CT image; Slice 528 of 908 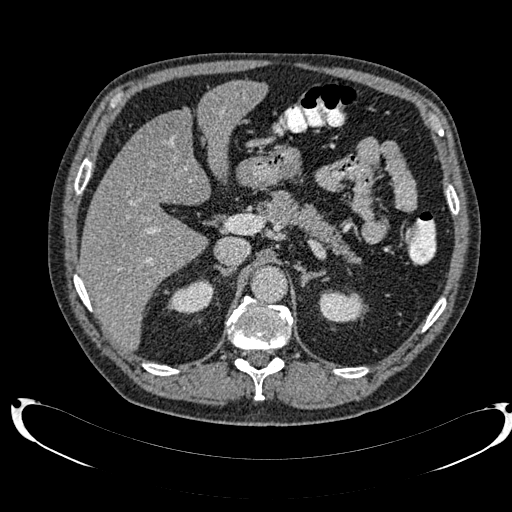

The liver lesion appears at 145,112,186,158. 2 kidney regions are bounded by 168,280,213,313; 317,290,365,322. 2 liver regions are located at 198,81,266,182; 80,110,209,349.